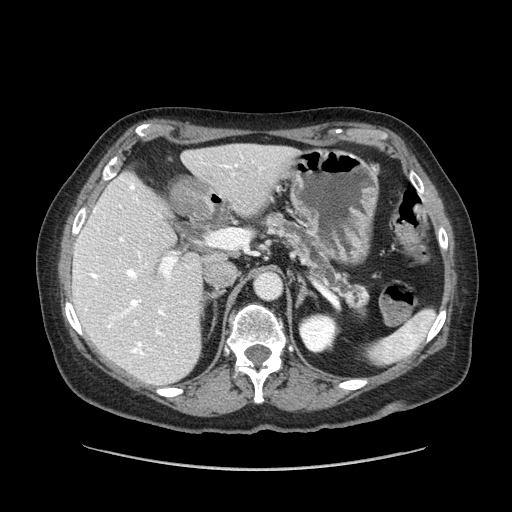
CT.

Pancreatic tumor at region(266, 213, 283, 227).
Pancreas at region(263, 216, 368, 311).